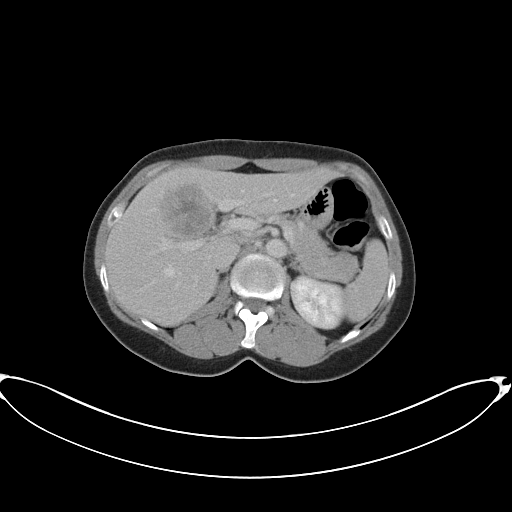

CT | Abdomen
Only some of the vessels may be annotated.
{"hepatic_vessel": ["l=231, t=220, r=255, b=228", "l=180, t=240, r=201, b=250", "l=220, t=200, r=242, b=209", "l=165, t=268, r=173, b=275", "l=160, t=238, r=171, b=250"], "liver_tumor": ["l=167, t=187, r=216, b=237"]}